FLAIR magnetic resonance.
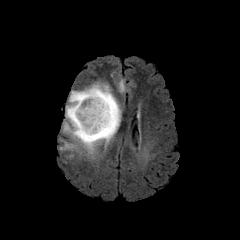
T1-weighted MR image.
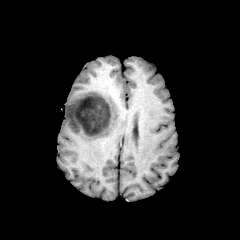
Post-contrast T1-weighted MR.
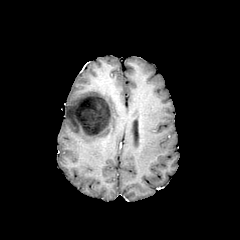
T2-weighted magnetic resonance.
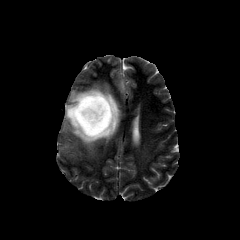
{"non-enhancing_tumor_core": ["left=69, top=94, right=115, bottom=141", "left=92, top=85, right=110, bottom=94"], "edema": ["left=94, top=83, right=120, bottom=108", "left=62, top=85, right=120, bottom=151"]}